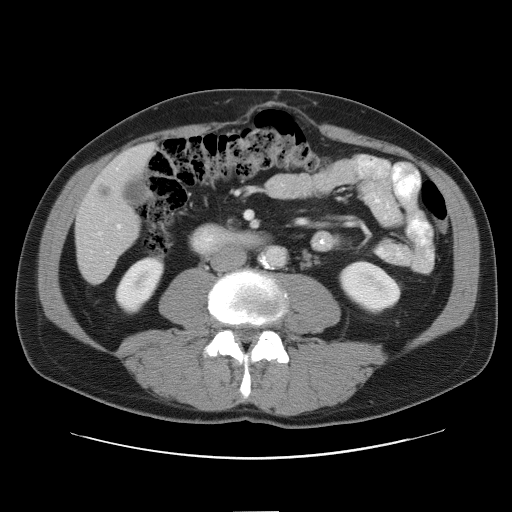
512x512 px; Abdomen; Computed tomography
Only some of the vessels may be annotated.
Liver tumor at (98, 186, 110, 199).
Hepatic vessel at (105, 219, 106, 221), (85, 242, 88, 243), (98, 232, 101, 235), (116, 225, 120, 228).